Image size 512x512, Liver, Slice 331 of 537, Computed tomography
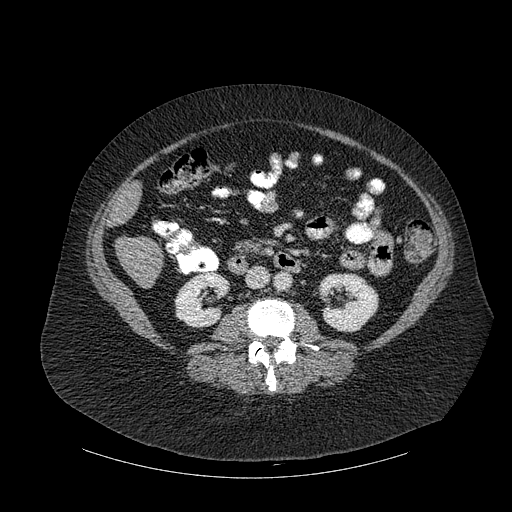 Annotated regions:
* kidney: (320, 274, 377, 331), (175, 272, 228, 326)
* liver: (115, 234, 163, 287), (108, 182, 142, 226)
* bone: (248, 300, 296, 390)